512x512 px; Abdomen; Slice 112 of 142; Image width 398 mm; CT scan slice 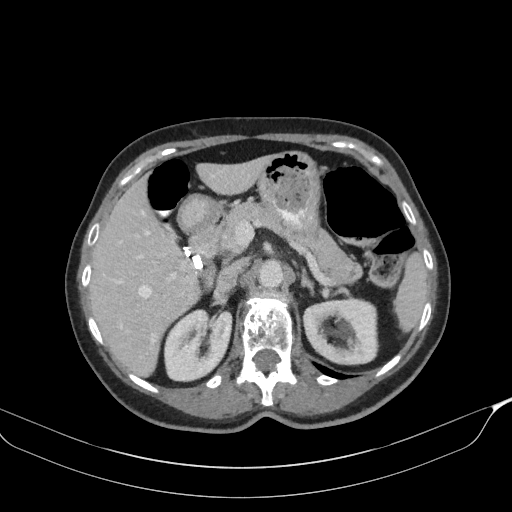 2 pancreas regions appear at (219,203,279,253), (291,229,354,285). The pancreatic tumor is located at (346,263,362,282).